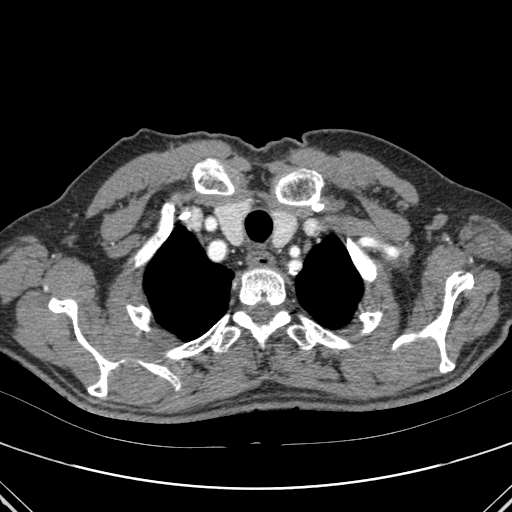

Thorax; Computed tomography
13 bone regions are bounded by (left=48, top=298, right=116, bottom=397), (left=359, top=311, right=382, bottom=332), (left=239, top=269, right=285, bottom=306), (left=287, top=316, right=351, bottom=349), (left=192, top=159, right=234, bottom=195), (left=347, top=238, right=376, bottom=281), (left=136, top=202, right=174, bottom=266), (left=126, top=305, right=150, bottom=331), (left=142, top=361, right=178, bottom=390), (left=179, top=211, right=196, bottom=225), (left=392, top=272, right=473, bottom=372), (left=275, top=171, right=323, bottom=211), (left=165, top=311, right=290, bottom=359). 2 lung regions appear at (left=295, top=235, right=363, bottom=329), (left=143, top=225, right=233, bottom=341).